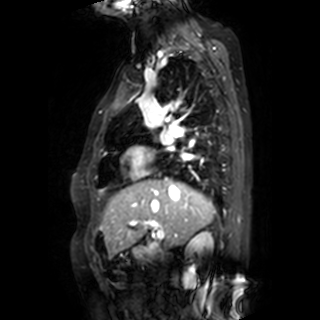

320x320 | MR image

left_atrium:
  - bbox=[160, 137, 172, 144]